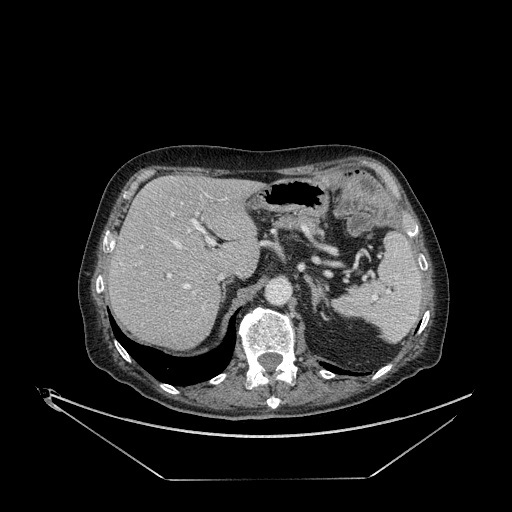

CT scan slice.

Segmented structures:
- liver: 109, 176, 263, 349